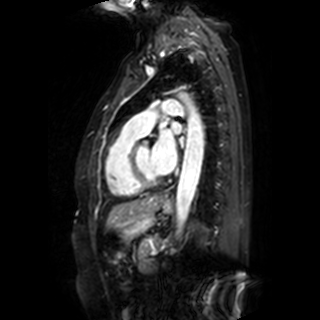
Cardiac. MR.

left_atrium:
  - 172 122 181 133
  - 178 136 184 146
  - 152 130 176 173